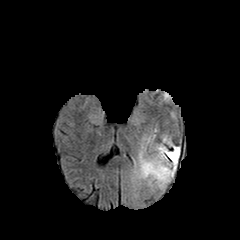
FLAIR MR.
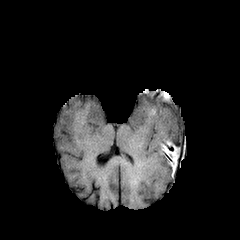
T1-weighted MRI of the same slice.
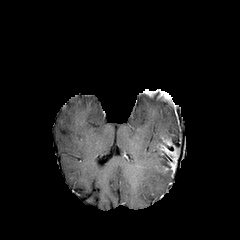
Same slice, post-contrast T1-weighted MRI.
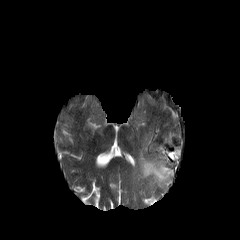
T2-weighted MR of the same slice.
240x240
enhancing_tumor:
  - [x1=166, y1=147, x2=179, y2=170]
edema:
  - [x1=134, y1=133, x2=180, y2=189]